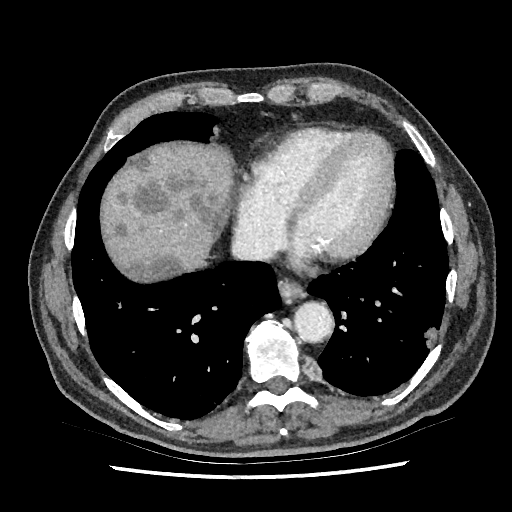
CT slice
<segmentation>
  <liver>l=103, t=142, r=232, b=269</liver>
  <hepatic_lesion>l=114, t=223, r=128, b=238; l=134, t=172, r=229, b=234; l=126, t=152, r=150, b=171; l=171, t=209, r=185, b=222; l=117, t=191, r=128, b=204; l=119, t=255, r=184, b=280</hepatic_lesion>
</segmentation>